Field of view 360x360 mm, CT image, Chest, Slice index 468 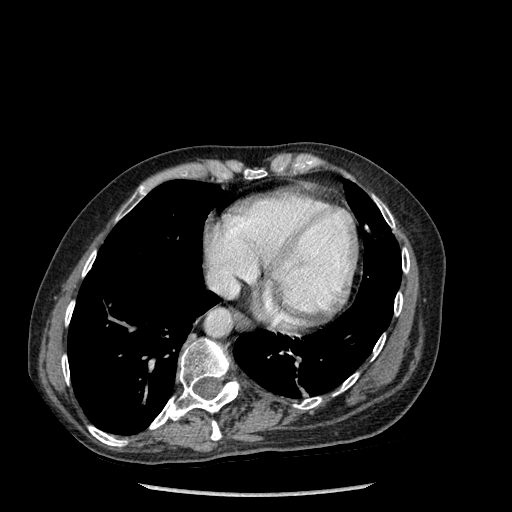
14 bone regions are bounded by 61,355,69,384; 333,373,358,395; 88,426,126,446; 65,301,74,325; 244,169,266,179; 82,250,96,276; 293,397,321,409; 149,338,239,429; 402,247,409,273; 371,333,385,360; 372,195,394,228; 116,185,146,220; 394,292,402,315; 211,420,221,440. 2 lung regions appear at 233,179,401,398; 67,180,224,435.